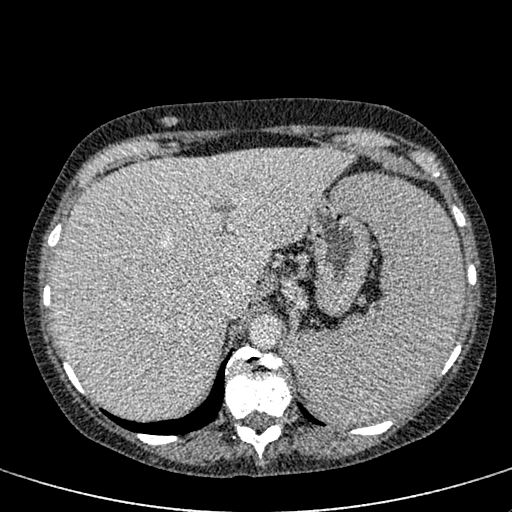
512x512 px; CT
liver:
  - 53,149,352,417